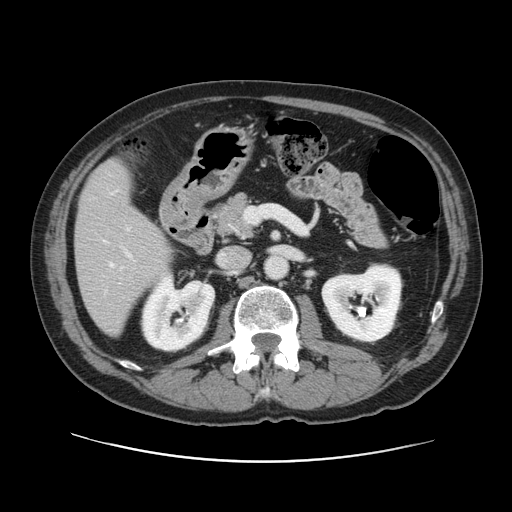
512x512, Computed tomography, Abdomen

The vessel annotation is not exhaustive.
{
  "hepatic_vessel": [
    "box(109, 263, 113, 266)",
    "box(121, 267, 122, 268)",
    "box(125, 251, 130, 256)",
    "box(110, 191, 115, 194)"
  ]
}